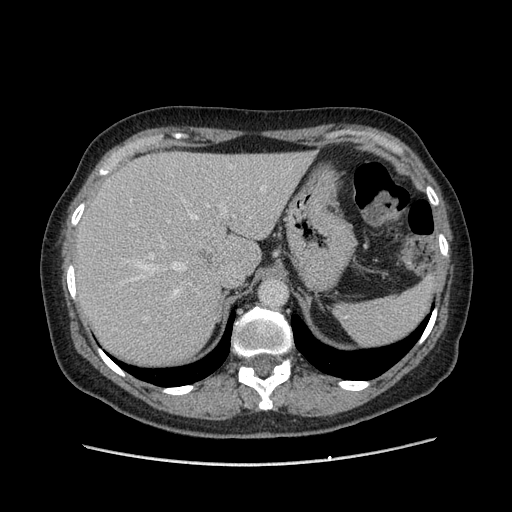 Abdomen; CT image; 512x512 px
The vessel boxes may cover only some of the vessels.
hepatic_vessel:
  - x1=173, y1=289, x2=179, y2=296
  - x1=122, y1=277, x2=139, y2=283
  - x1=149, y1=254, x2=153, y2=257
  - x1=171, y1=262, x2=185, y2=270
  - x1=183, y1=199, x2=198, y2=219
  - x1=206, y1=205, x2=208, y2=206
  - x1=231, y1=215, x2=232, y2=216
  - x1=134, y1=261, x2=157, y2=272